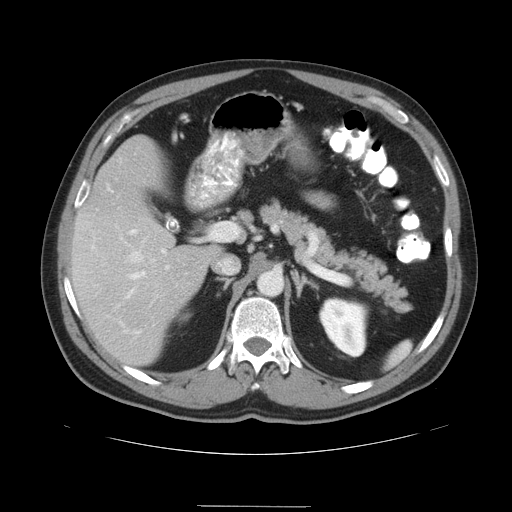 CT image | Liver
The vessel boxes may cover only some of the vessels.
Hepatic vessel = x1=129 y1=251 x2=143 y2=262, x1=107 y1=186 x2=112 y2=192, x1=149 y1=255 x2=154 y2=261, x1=150 y1=298 x2=155 y2=305, x1=208 y1=223 x2=236 y2=240, x1=124 y1=330 x2=140 y2=335, x1=161 y1=248 x2=165 y2=256, x1=91 y1=246 x2=95 y2=249, x1=128 y1=271 x2=145 y2=279, x1=165 y1=265 x2=169 y2=269, x1=130 y1=231 x2=137 y2=235.